CT scan slice

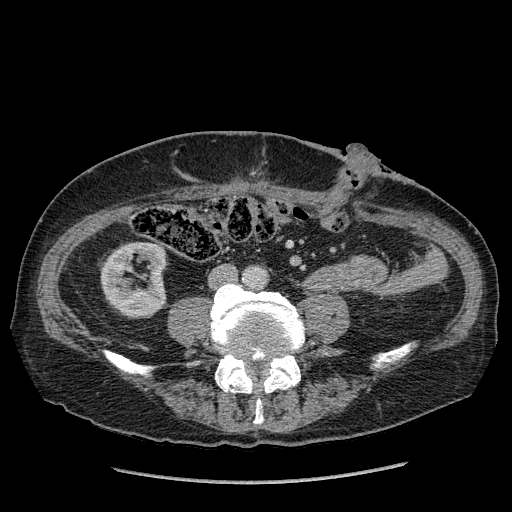
<segmentation>
  <kidney>{"x1": 101, "y1": 243, "x2": 165, "y2": 316}</kidney>
</segmentation>